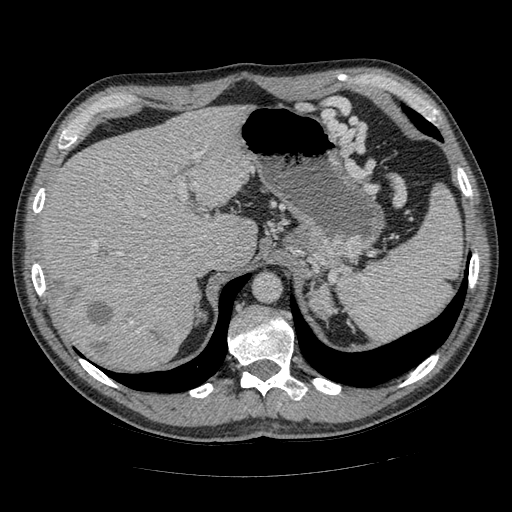 512x512. CT. Abdomen.

Pancreatic tumor at [310, 286, 332, 316].